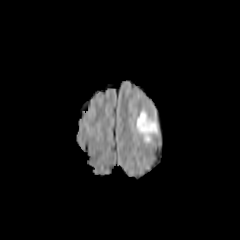
FLAIR MRI.
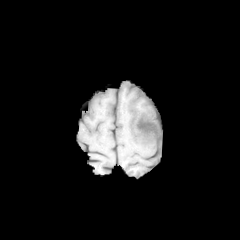
T1-weighted MR image.
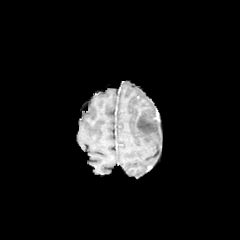
Post-contrast T1-weighted MR.
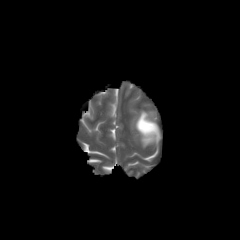
Same slice, T2-weighted MRI.
- edema: 136, 110, 160, 146
- non-enhancing tumor core: 138, 120, 151, 128